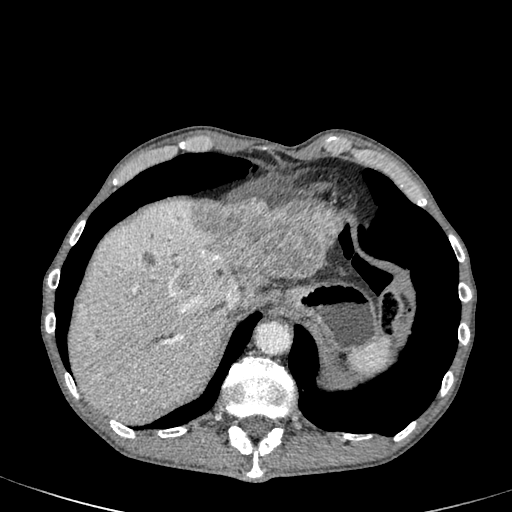

CT image. Liver = (x1=240, y1=293, x2=248, y2=307), (x1=71, y1=201, x2=239, y2=423), (x1=319, y1=237, x2=335, y2=268), (x1=267, y1=275, x2=307, y2=280).
Liver lesion = (x1=190, y1=201, x2=341, y2=304), (x1=179, y1=276, x2=189, y2=289), (x1=146, y1=255, x2=153, y2=265).